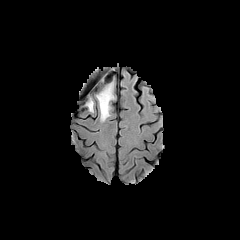
FLAIR MR.
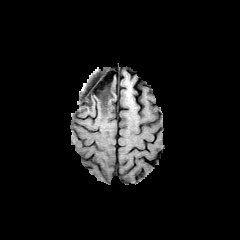
T1-weighted magnetic resonance.
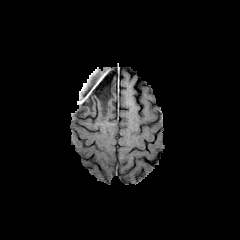
Post-contrast T1-weighted MRI.
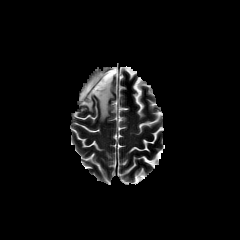
T2-weighted MR image.
240x240 px
<segmentation>
  <edema>box=[86, 82, 114, 122]</edema>
  <non-enhancing_tumor_core>box=[84, 80, 111, 105]</non-enhancing_tumor_core>
</segmentation>